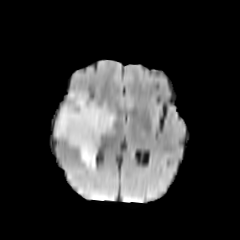
FLAIR MRI.
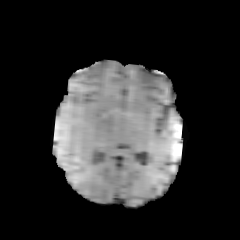
Same slice, T1-weighted magnetic resonance.
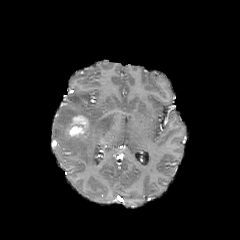
Post-contrast T1-weighted MR image of the same slice.
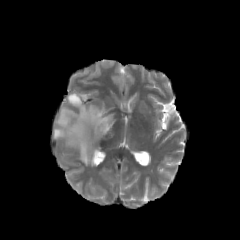
T2-weighted MR.
240x240
<segmentation>
  <enhancing_tumor>left=65, top=115, right=90, bottom=141</enhancing_tumor>
  <edema>left=54, top=92, right=114, bottom=169</edema>
</segmentation>